Slice 10/15; Pelvis; 320x320
T2-weighted MR.
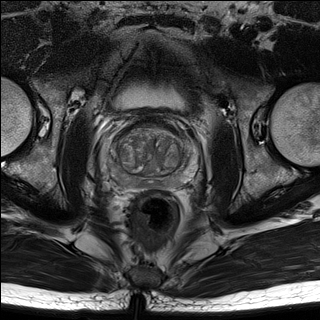
ADC magnetic resonance.
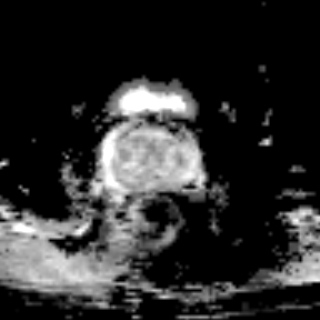
The prostate peripheral zone lies within 109,142,197,190. The prostate transition zone is bounded by 115,123,195,177.